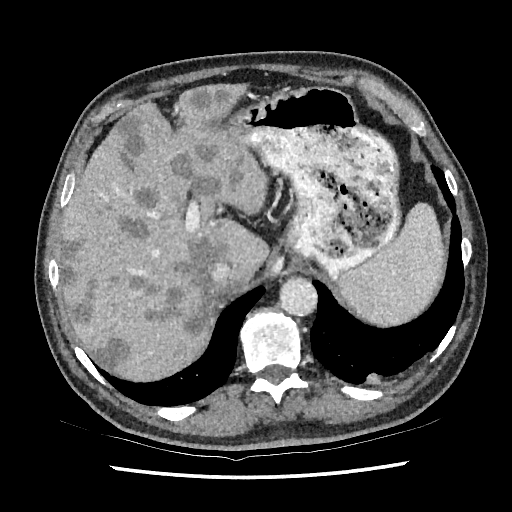 Computed tomography. {
  "partial": true,
  "focal_liver_lesion": {
    "n_total": 16,
    "boxes": [
      "126 274 161 296",
      "136 187 155 207",
      "109 301 119 311",
      "98 201 113 218",
      "190 89 230 110",
      "70 277 98 324",
      "172 347 183 357",
      "116 115 144 173",
      "230 153 243 183",
      "143 233 231 335",
      "118 214 150 240",
      "61 235 90 287",
      "191 146 220 163",
      "170 151 225 200",
      "90 337 133 368"
    ]
  },
  "liver": [
    "59 84 268 381"
  ]
}